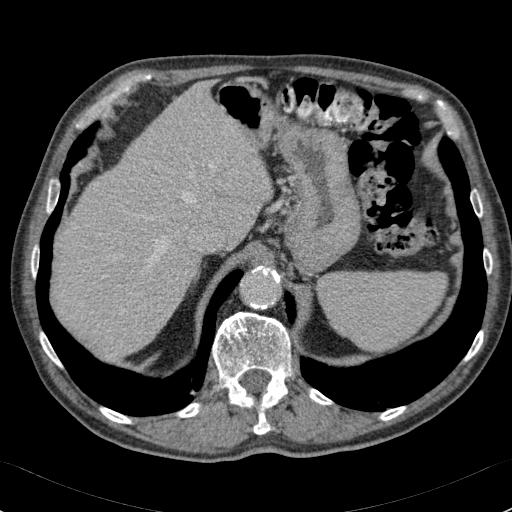

CT

liver:
  - rect(60, 81, 271, 356)